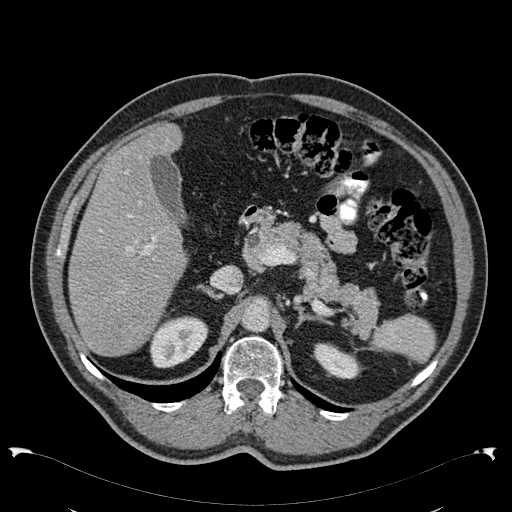 CT scan slice; Image size 512x512
The liver lies within region(68, 124, 186, 356). 2 kidney regions are located at region(314, 343, 360, 378); region(145, 316, 207, 367).